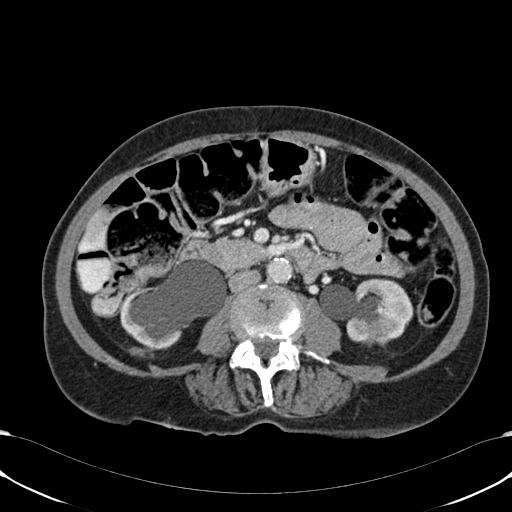 512x512 px; CT image
liver:
  - (left=87, top=210, right=106, bottom=243)
kidney:
  - (left=121, top=288, right=227, bottom=348)
  - (left=347, top=279, right=412, bottom=342)